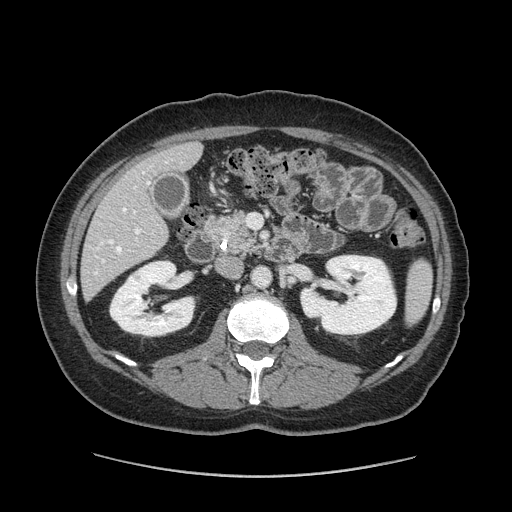

512x512 px. Computed tomography. Abdomen.

Pancreatic tumor: (227,224,245,238).
Pancreas: (205,214,253,248).